Head. Slice index 119. Field of view 240x240 mm.
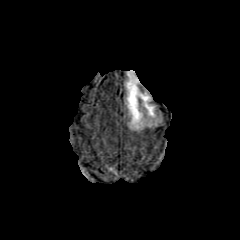
FLAIR MR.
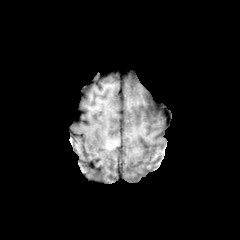
T1-weighted MR image.
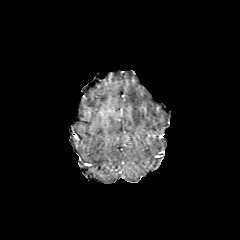
Same slice, post-contrast T1-weighted magnetic resonance.
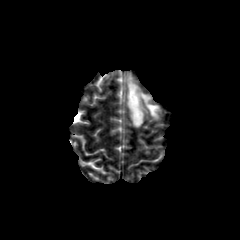
T2-weighted MR image.
Edema: [126,72,155,128].